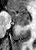 MR image
posterior_hippocampus:
  - x1=17, y1=23, x2=27, y2=28
anterior_hippocampus:
  - x1=7, y1=8, x2=29, y2=22